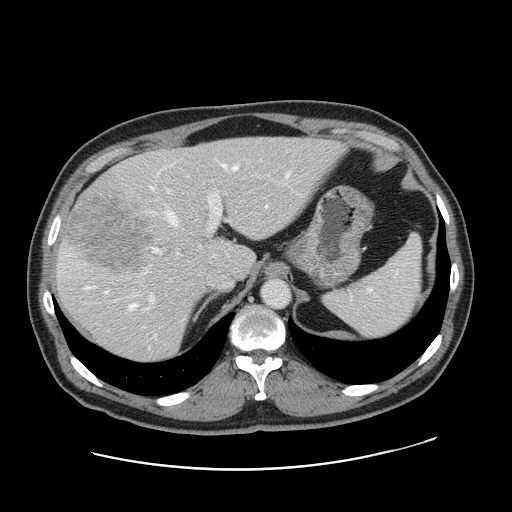 Liver | Image size 512x512 | CT slice

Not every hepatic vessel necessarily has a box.
Principal 15 of 16 hepatic vessel regions at bbox=[148, 246, 163, 253]; bbox=[153, 334, 156, 338]; bbox=[221, 163, 227, 169]; bbox=[280, 181, 286, 185]; bbox=[165, 165, 170, 166]; bbox=[209, 190, 232, 230]; bbox=[149, 210, 154, 213]; bbox=[165, 187, 170, 191]; bbox=[199, 244, 200, 247]; bbox=[149, 293, 154, 303]; bbox=[165, 211, 177, 223]; bbox=[150, 185, 154, 188]; bbox=[232, 164, 238, 170]; bbox=[143, 307, 147, 310]; bbox=[286, 171, 289, 176].
Liver tumor at bbox=[65, 195, 151, 277].